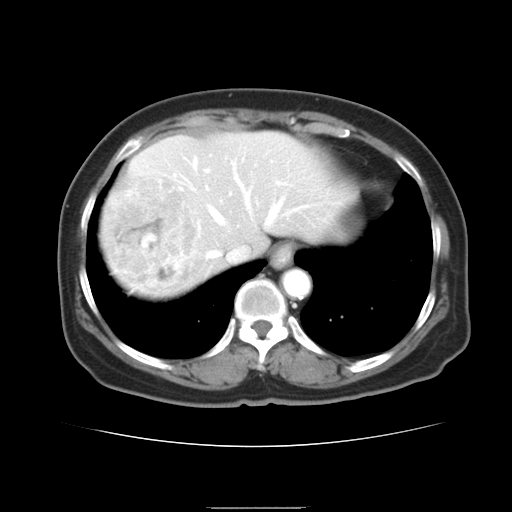 CT slice | Abdomen

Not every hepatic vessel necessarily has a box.
15 hepatic vessel regions are located at x1=181, y1=176, x2=187, y2=182; x1=207, y1=252, x2=218, y2=257; x1=191, y1=157, x2=196, y2=168; x1=229, y1=192, x2=230, y2=194; x1=209, y1=208, x2=222, y2=223; x1=265, y1=201, x2=281, y2=224; x1=285, y1=211, x2=287, y2=214; x1=241, y1=159, x2=243, y2=160; x1=205, y1=170, x2=208, y2=172; x1=228, y1=249, x2=243, y2=259; x1=275, y1=181, x2=286, y2=184; x1=179, y1=188, x2=181, y2=189; x1=231, y1=161, x2=249, y2=208; x1=190, y1=187, x2=193, y2=189; x1=205, y1=186, x2=207, y2=189. The liver tumor lies within x1=103, y1=175, x2=198, y2=295.